Slice 509/560 | Head | CT slice | 512x512

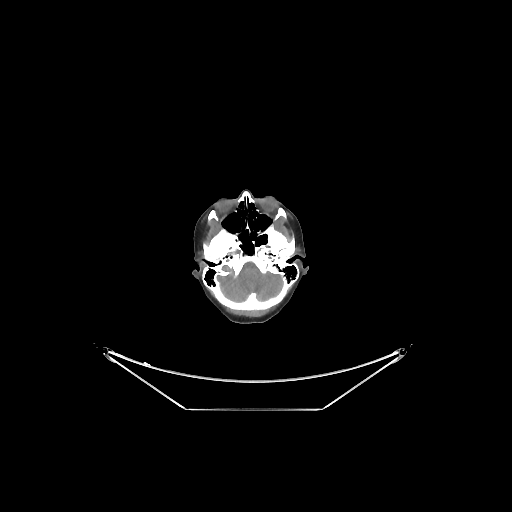

Brain at (x1=216, y1=261, x2=284, y2=302).